Pelvis, CT, Slice index 143

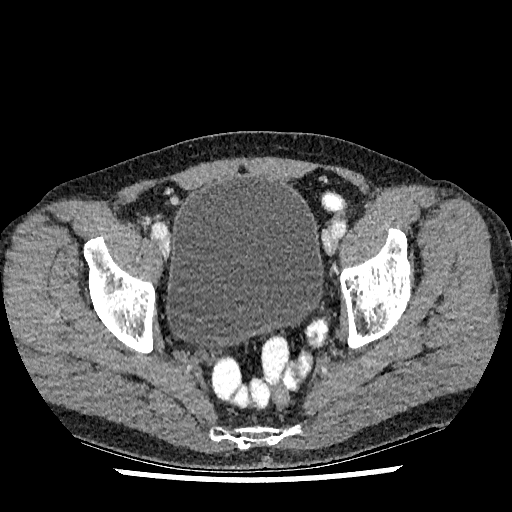

The urinary bladder appears at (left=166, top=177, right=323, bottom=351).